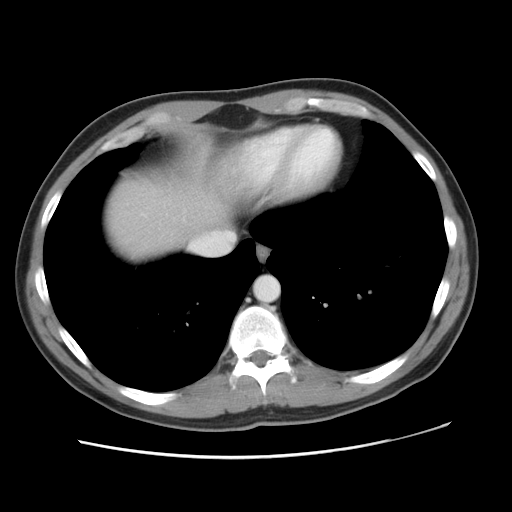

Abdomen, CT scan slice

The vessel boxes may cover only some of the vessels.
Findings:
* hepatic vessel: l=191, t=231, r=221, b=243; l=225, t=231, r=227, b=233